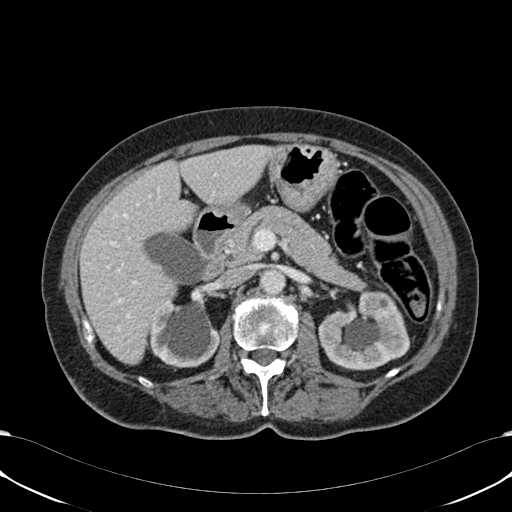

Image size 512x512. CT image.

Annotated regions:
* kidney: box=[319, 291, 409, 369]; box=[150, 283, 219, 366]
* liver: box=[80, 146, 273, 363]